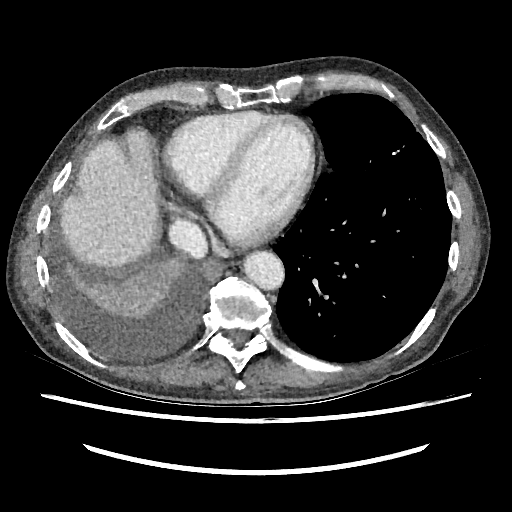 CT
Annotated regions:
- liver: region(61, 131, 157, 267)